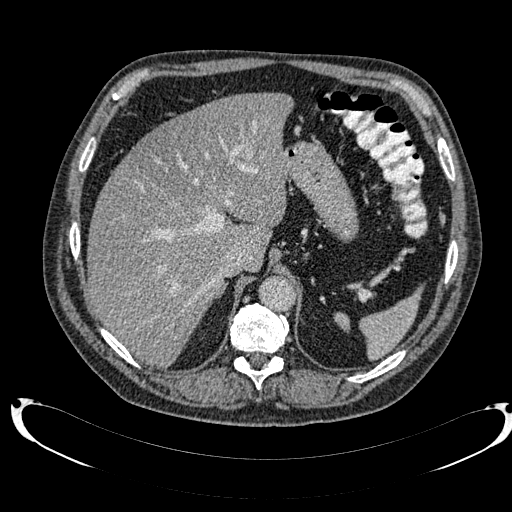

512x512 px; Computed tomography; Abdomen
<segmentation>
  <liver_lesion>133 97 243 205</liver_lesion>
  <liver>87 92 292 366</liver>
</segmentation>